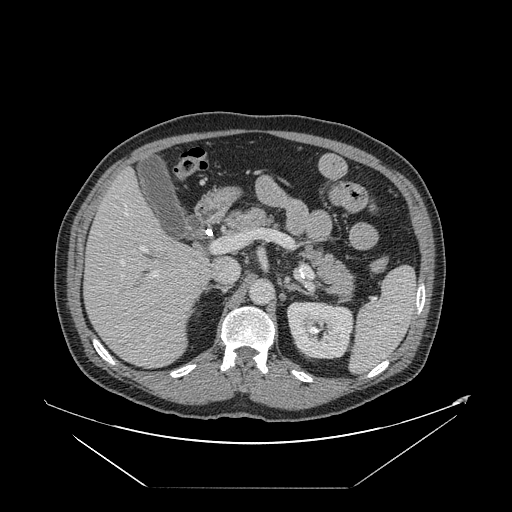 CT
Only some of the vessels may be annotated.
Findings:
• hepatic vessel: (147, 335, 151, 341), (141, 247, 145, 251), (125, 207, 127, 216), (212, 235, 236, 251), (149, 271, 158, 277), (121, 276, 123, 277), (120, 261, 123, 264)